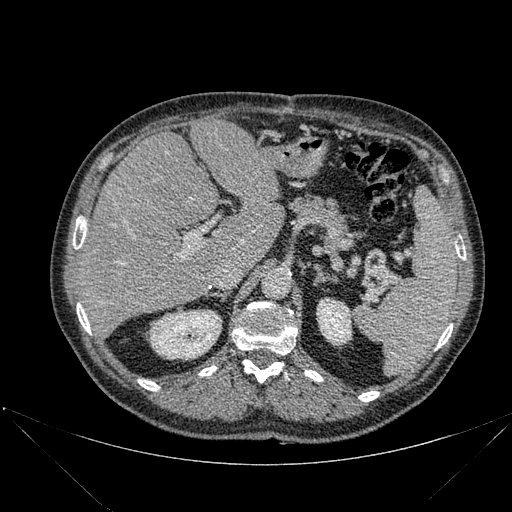 CT

2 kidney regions appear at x1=150 y1=310 x2=221 y2=359, x1=316 y1=298 x2=351 y2=344. 2 liver regions appear at x1=76 y1=132 x2=222 y2=337, x1=190 y1=119 x2=285 y2=273. 10 bone regions are bounded by x1=73 y1=219 x2=86 y2=248, x1=456 y1=246 x2=465 y2=259, x1=77 y1=303 x2=91 y2=334, x1=198 y1=366 x2=216 y2=375, x1=138 y1=379 x2=159 y2=390, x1=358 y1=391 x2=379 y2=401, x1=436 y1=324 x2=452 y2=349, x1=232 y1=302 x2=297 y2=355, x1=242 y1=359 x2=283 y2=382, x1=304 y1=370 x2=322 y2=381.